FLAIR magnetic resonance.
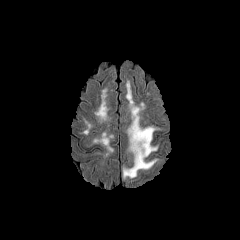
T1-weighted MR image.
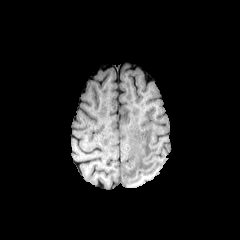
Post-contrast T1-weighted MRI.
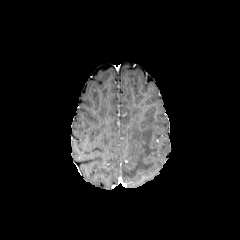
T2-weighted magnetic resonance.
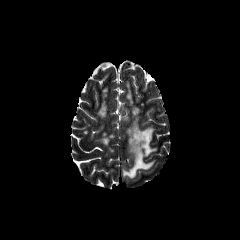
Head
Findings:
• edema: 123 82 157 179, 95 91 106 120, 95 134 108 147